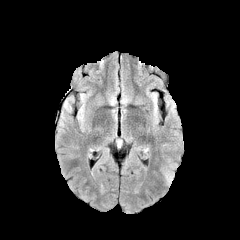
FLAIR magnetic resonance.
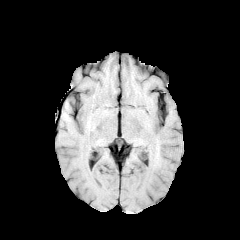
Same slice, T1-weighted MR image.
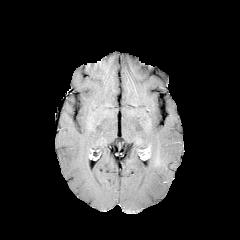
Same slice, post-contrast T1-weighted MRI.
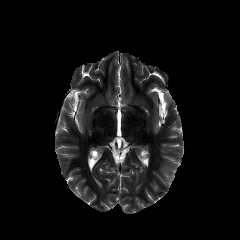
T2-weighted MR image of the same slice.
{"edema": ["(164,170,172,184)"]}